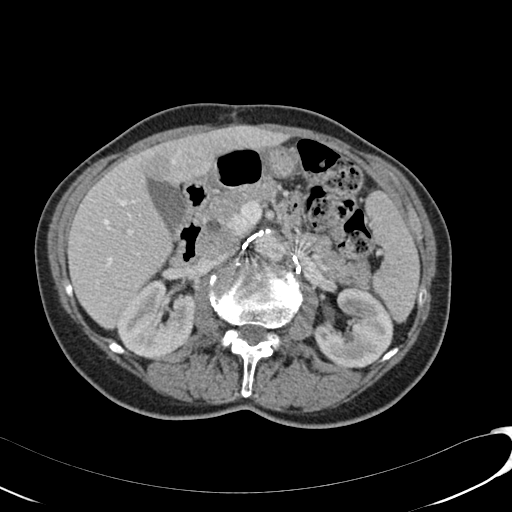
512x512; Liver; Computed tomography
The liver lies within (x1=69, y1=127, x2=289, y2=328). 2 hepatic lesion regions appear at (x1=214, y1=147, x2=232, y2=158), (x1=147, y1=155, x2=169, y2=176). 2 kidney regions are located at (x1=315, y1=289, x2=392, y2=367), (x1=117, y1=281, x2=195, y2=358).